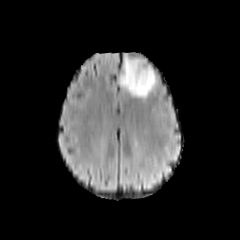
FLAIR magnetic resonance.
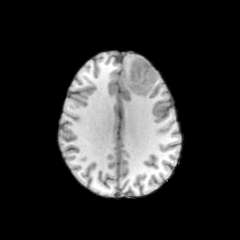
T1-weighted MRI of the same slice.
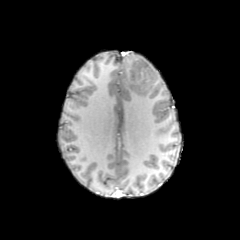
Post-contrast T1-weighted MR of the same slice.
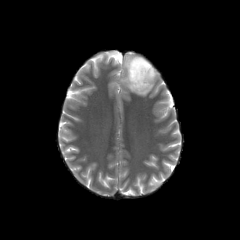
T2-weighted MRI.
non-enhancing_tumor_core:
  - [x1=129, y1=58, x2=155, y2=95]
edema:
  - [x1=120, y1=53, x2=147, y2=96]